FLAIR magnetic resonance.
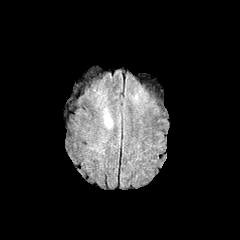
T1-weighted magnetic resonance.
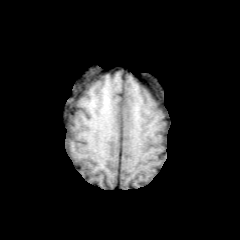
Post-contrast T1-weighted magnetic resonance.
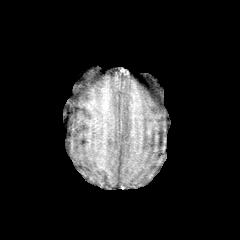
T2-weighted MR image.
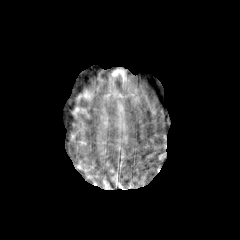
Head
The edema is at bbox=[105, 116, 110, 127].